Abdomen, Slice 43/56, CT slice, Field of view 379x379 mm 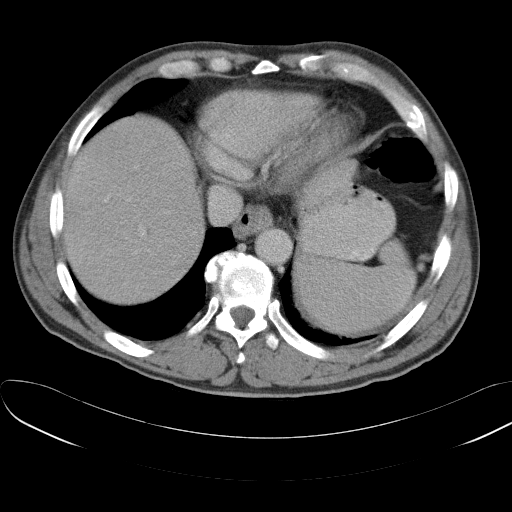
{
  "spleen": [
    "[294, 243, 414, 336]"
  ]
}